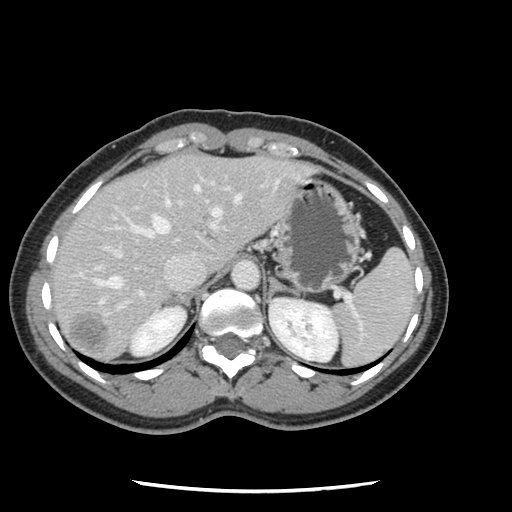 CT image
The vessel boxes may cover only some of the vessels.
15 hepatic vessel regions are located at [165, 199, 169, 205], [210, 181, 212, 183], [179, 201, 180, 202], [138, 291, 141, 295], [211, 220, 217, 228], [194, 185, 199, 191], [81, 275, 85, 277], [225, 187, 227, 188], [101, 299, 103, 301], [234, 195, 239, 201], [118, 303, 124, 307], [95, 276, 121, 287], [129, 215, 168, 236], [212, 207, 220, 217], [112, 250, 121, 256]. The liver tumor appears at [71, 314, 107, 350].